CT scan slice.
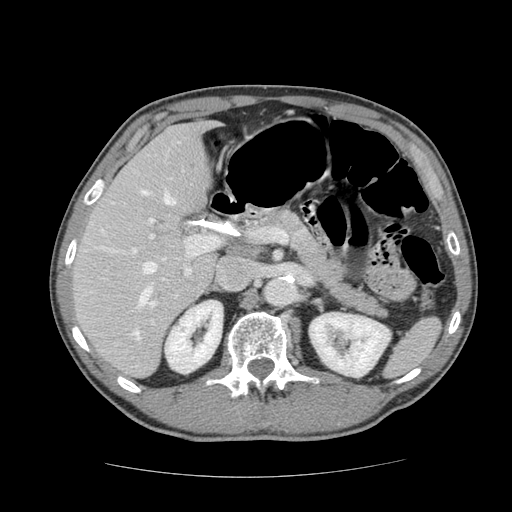

The pancreas is located at 260, 208, 390, 319.